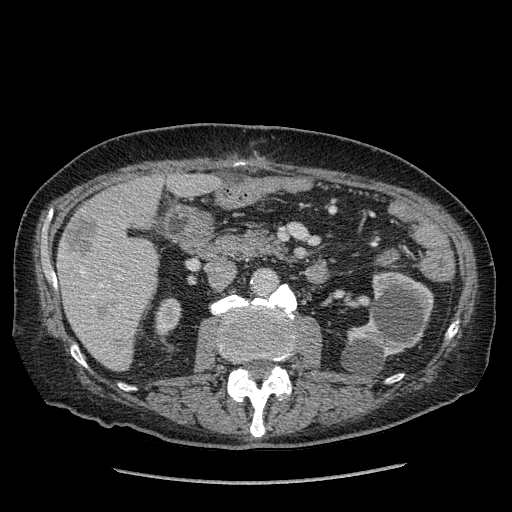 512x512 px | CT slice

3 kidney regions are bounded by 157:299:180:333, 373:272:433:322, 348:318:422:356. 2 liver regions appear at 168:174:220:197, 58:175:163:371. 2 hepatic lesion regions are bounded by 98:306:106:318, 68:217:97:253.